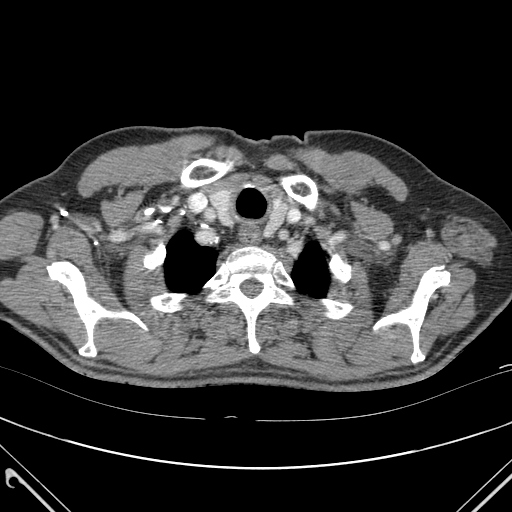
Computed tomography. 512x512. lung: (292,242,329,298), (164,230,217,293) | bone: (47,262,146,356), (144,243,165,268), (282,175,317,208), (374,266,449,362), (330,254,350,282), (151,294,184,311), (181,159,231,187), (322,299,352,318), (204,247,293,352)